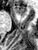

Magnetic resonance.

anterior_hippocampus:
  - 14 6 26 15